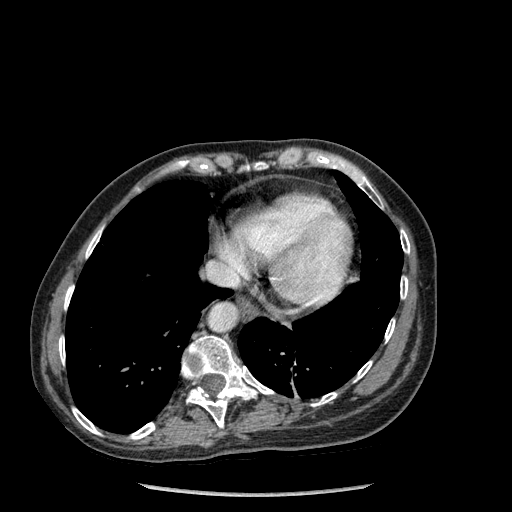

512x512 px | CT scan slice
<segmentation>
  <lung>238, 171, 402, 398; 65, 180, 232, 433</lung>
  <bone>354, 361, 372, 382; 58, 336, 65, 364; 385, 318, 395, 342; 400, 229, 410, 253; 85, 227, 102, 258; 311, 392, 337, 406; 72, 407, 101, 435; 400, 276, 408, 299; 64, 285, 74, 309; 254, 162, 267, 169; 129, 422, 155, 439; 330, 158, 383, 208; 181, 335, 274, 428</bone>
</segmentation>